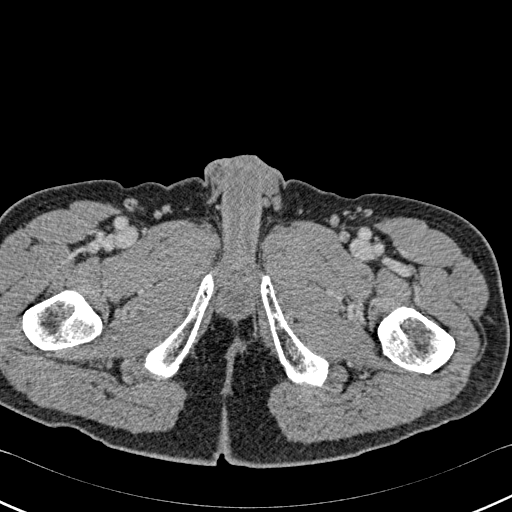

CT scan slice.
Segmented structures:
* bone: left=260, top=275, right=327, bottom=385; left=378, top=307, right=454, bottom=373; left=23, top=291, right=101, bottom=349; left=145, top=272, right=213, bottom=377